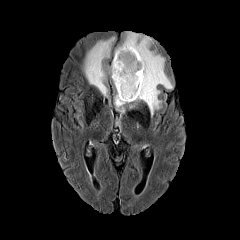
FLAIR magnetic resonance.
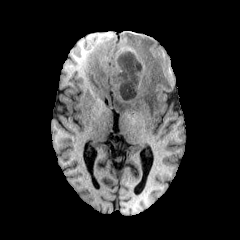
T1-weighted MR.
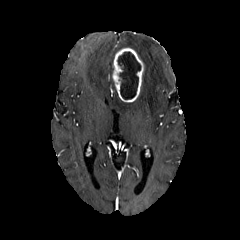
Post-contrast T1-weighted MRI of the same slice.
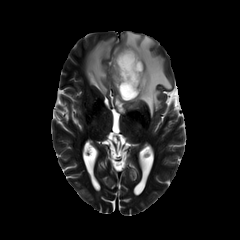
Same slice, T2-weighted magnetic resonance.
Brain, 240x240
The enhancing tumor is located at (x1=111, y1=46, x2=144, y2=101). 2 edema regions are located at (x1=84, y1=36, x2=116, y2=97), (x1=113, y1=32, x2=172, y2=117). The non-enhancing tumor core lies within (x1=117, y1=51, x2=140, y2=99).